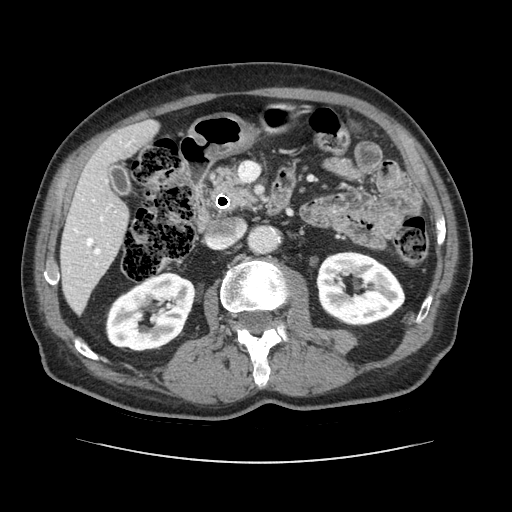 CT slice
The pancreas appears at rect(213, 166, 253, 207). The pancreatic tumor lies within rect(229, 188, 246, 200).